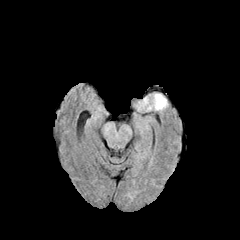
FLAIR MRI.
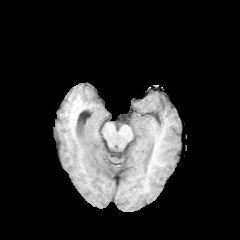
T1-weighted MR.
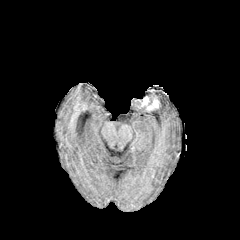
Post-contrast T1-weighted MR image of the same slice.
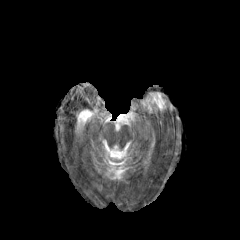
T2-weighted MRI.
Brain. Image size 240x240.
The edema is bounded by x1=138, y1=93, x2=168, y2=110.